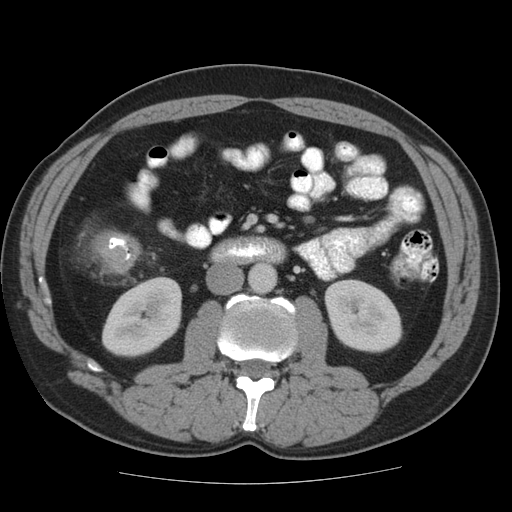
CT slice

colon_tumor:
  - (95, 232, 139, 271)